Field of view 330x330 mm; CT scan slice 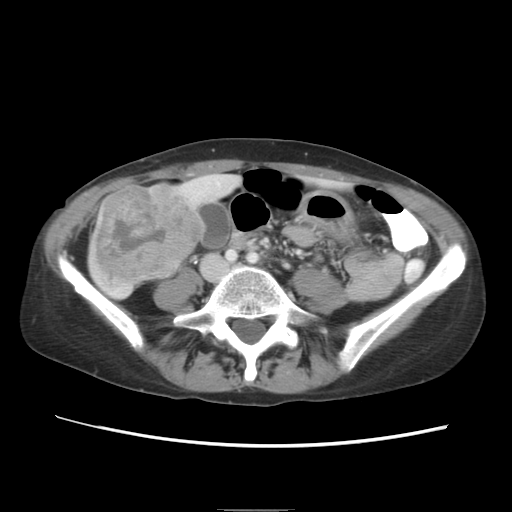 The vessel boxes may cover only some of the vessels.
hepatic vessel: [217, 182, 219, 185] | liver tumor: [93, 184, 201, 284]